240x240 px. Image width 240 mm. Head. Slice 89 of 155.
FLAIR magnetic resonance.
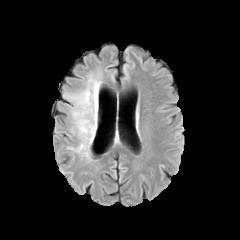
T1-weighted MRI.
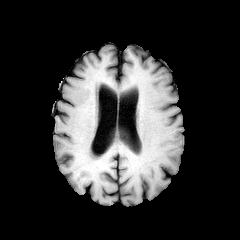
Post-contrast T1-weighted MR image.
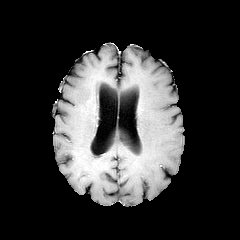
T2-weighted magnetic resonance.
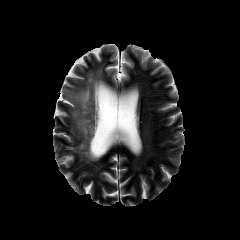
The edema is bounded by <bbox>67, 74, 103, 161</bbox>.